Brain; Image size 240x240
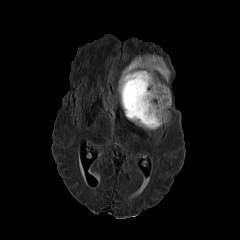
FLAIR MRI.
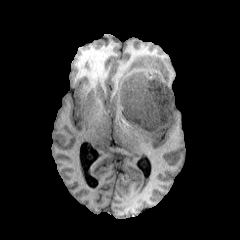
T1-weighted MRI.
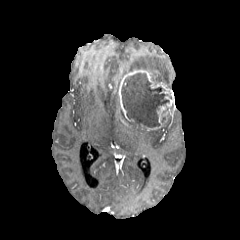
Same slice, post-contrast T1-weighted MR.
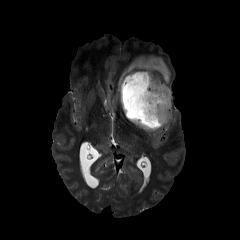
T2-weighted MRI.
<segmentation>
  <enhancing_tumor>118 69 169 118, 156 106 169 125</enhancing_tumor>
  <edema>118 54 170 85</edema>
  <non-enhancing_tumor_core>121 72 171 127</non-enhancing_tumor_core>
</segmentation>